Image width 407 mm; Image size 512x512; CT slice
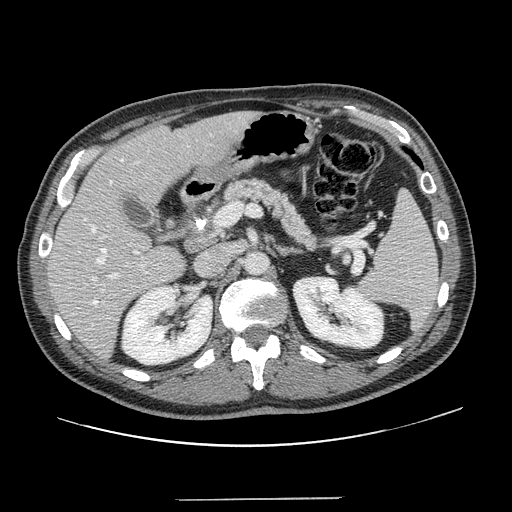

Pancreas = (left=175, top=177, right=319, bottom=255).